33x53 | Medial temporal lobe | MR image

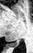

The posterior hippocampus appears at bbox(8, 42, 18, 47).